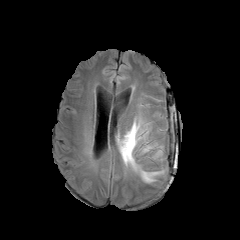
FLAIR magnetic resonance.
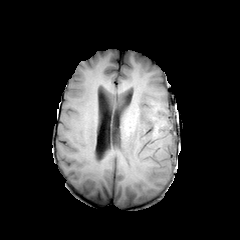
T1-weighted MR.
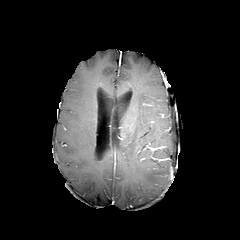
Same slice, post-contrast T1-weighted MR.
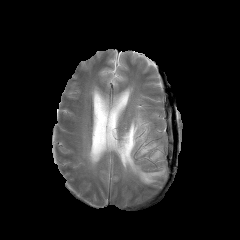
T2-weighted MR of the same slice.
Brain, 240x240
edema: rect(115, 97, 166, 183)